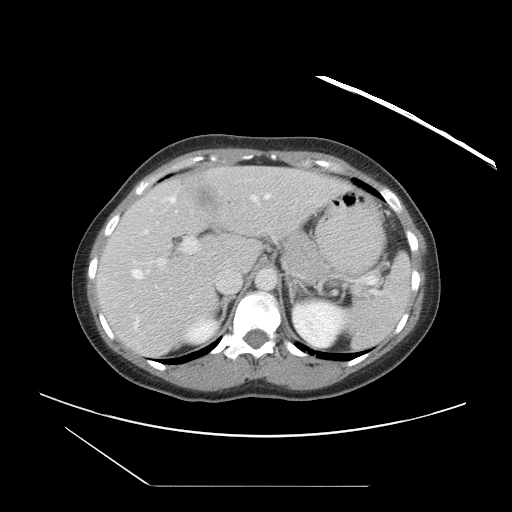

CT image
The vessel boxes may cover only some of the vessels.
12 hepatic vessel regions are located at (left=218, top=270, right=240, bottom=291), (left=182, top=237, right=198, bottom=253), (left=157, top=222, right=158, bottom=223), (left=162, top=196, right=175, bottom=202), (left=134, top=318, right=139, bottom=331), (left=154, top=258, right=166, bottom=266), (left=311, top=198, right=327, bottom=202), (left=132, top=269, right=149, bottom=278), (left=266, top=229, right=269, bottom=230), (left=251, top=195, right=257, bottom=201), (left=143, top=230, right=148, bottom=233), (left=265, top=194, right=269, bottom=198). The liver tumor is bounded by (left=187, top=180, right=221, bottom=219).